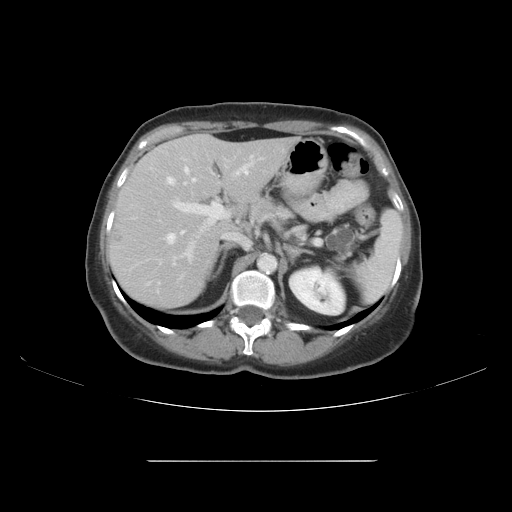
CT

Pancreatic tumor = [x1=328, y1=230, x2=355, y2=253].
Pancreas = [x1=340, y1=237, x2=358, y2=256], [x1=249, y1=195, x2=296, y2=227], [x1=327, y1=227, x2=352, y2=250].